Prostate; 320x320 px
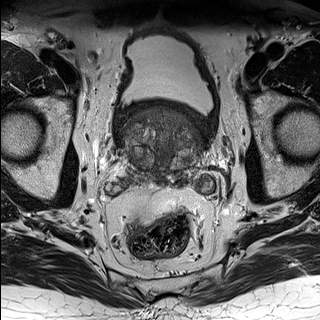
T2-weighted magnetic resonance.
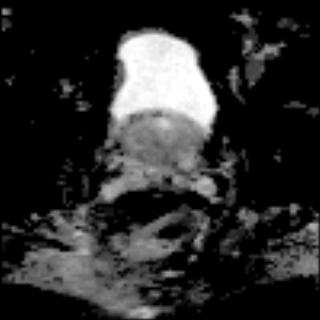
ADC MR image.
{
  "prostate_transition_zone": [
    {"x1": 118, "y1": 106, "x2": 206, "y2": 176}
  ]
}